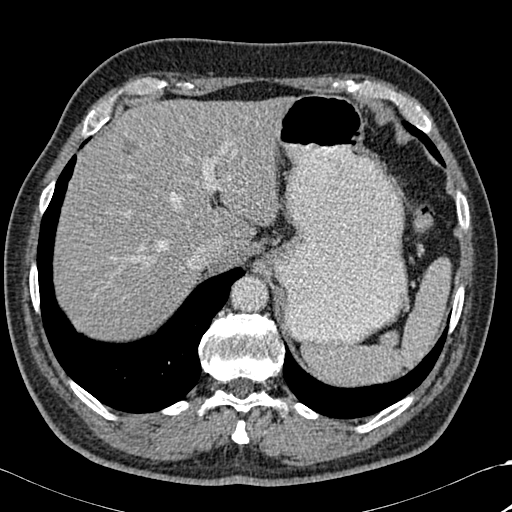

CT
Findings:
- liver: region(54, 98, 289, 339); region(212, 252, 236, 266)
- focal liver lesion: region(122, 139, 137, 154)
- bone: region(348, 82, 430, 132); region(199, 314, 286, 413); region(294, 403, 317, 418); region(450, 287, 463, 330); region(70, 382, 113, 419); region(457, 192, 469, 228); region(163, 401, 188, 414); region(232, 421, 248, 443); region(140, 80, 165, 91); region(29, 266, 39, 309); region(83, 108, 109, 135); region(357, 397, 412, 432); region(39, 182, 53, 212)
- lung: region(402, 120, 445, 166); region(283, 326, 447, 418); region(37, 154, 244, 413)